FLAIR MR image.
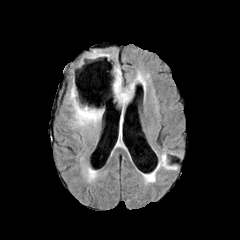
T1-weighted MRI.
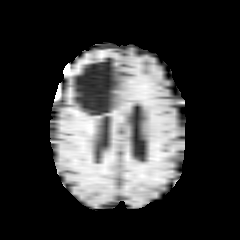
Post-contrast T1-weighted MR.
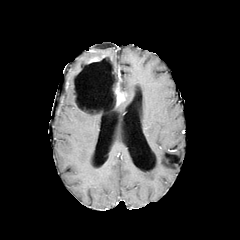
T2-weighted MR image.
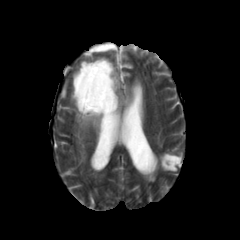
Brain
Edema: [69, 87, 101, 134], [117, 72, 145, 111], [160, 152, 175, 171], [118, 115, 123, 146].
Enhancing tumor: [115, 82, 125, 103].
Non-enhancing tumor core: [74, 66, 119, 115], [88, 50, 104, 61].